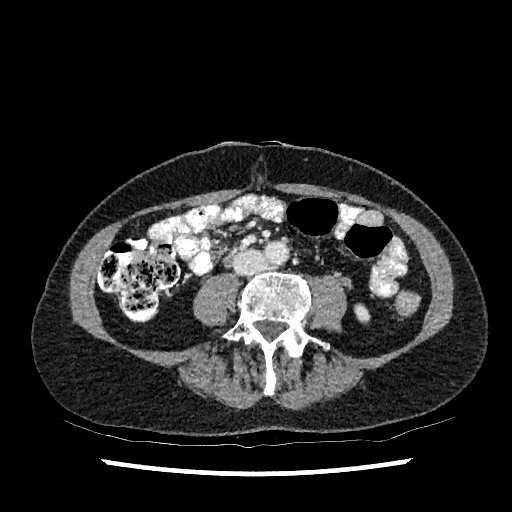 CT. Abdomen.
The kidney is at left=357, top=307, right=368, bottom=319.